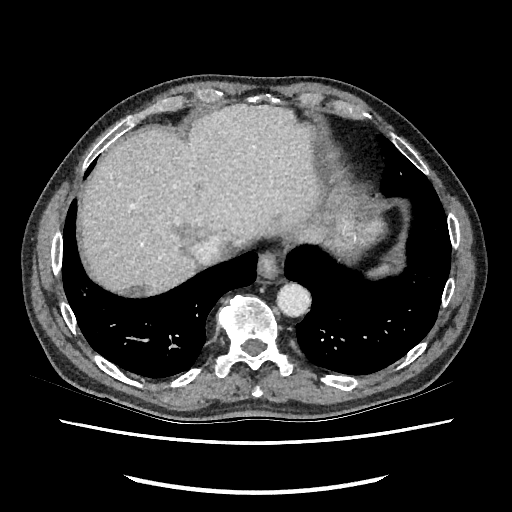
512x512 px; Computed tomography

Hepatic lesion: bounding box {"x1": 272, "y1": 214, "x2": 279, "y2": 224}, {"x1": 129, "y1": 285, "x2": 147, "y2": 295}, {"x1": 173, "y1": 223, "x2": 208, "y2": 255}.
Liver: bounding box {"x1": 81, "y1": 104, "x2": 318, "y2": 295}.